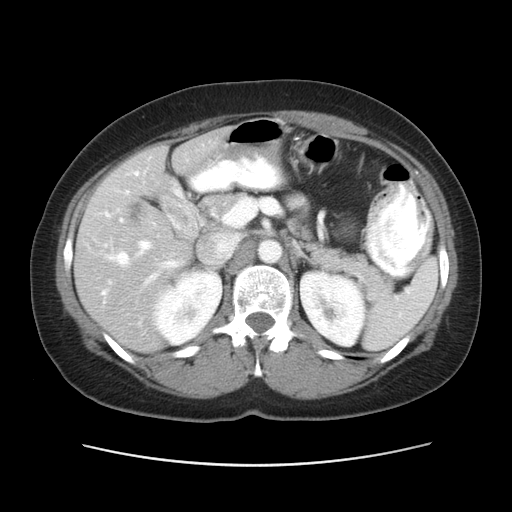
CT image
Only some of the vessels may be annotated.
Hepatic vessel — box=[144, 274, 157, 284]; box=[120, 219, 122, 221]; box=[162, 260, 179, 267]; box=[102, 290, 106, 294]; box=[136, 241, 149, 255]; box=[108, 281, 110, 283]; box=[125, 191, 128, 193]; box=[129, 171, 139, 175]; box=[105, 252, 128, 265].
Liver tumor — box=[129, 201, 143, 225].